CT scan slice

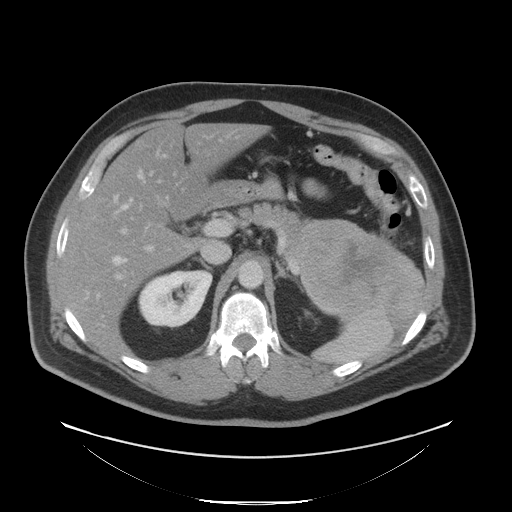 3 pancreas regions appear at (x1=368, y1=274, x2=420, y2=325), (x1=241, y1=202, x2=316, y2=266), (x1=352, y1=223, x2=401, y2=252). The pancreatic tumor is bounded by (x1=291, y1=219, x2=418, y2=316).